FLAIR magnetic resonance.
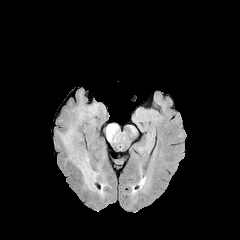
T1-weighted magnetic resonance.
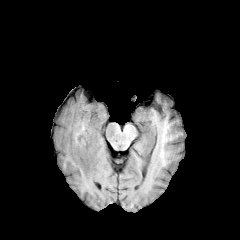
Post-contrast T1-weighted MR.
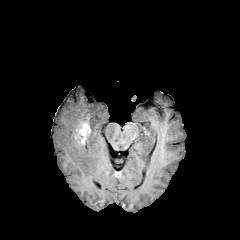
T2-weighted magnetic resonance.
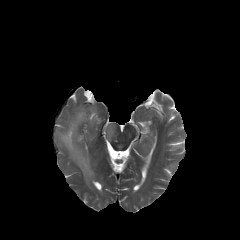
Edema: bounding box l=99, t=182, r=105, b=196; l=60, t=125, r=98, b=191; l=76, t=107, r=98, b=122; l=106, t=124, r=115, b=141.
Enhancing tumor: bounding box l=76, t=123, r=90, b=144.